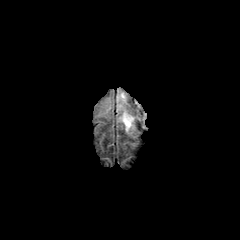
FLAIR MR.
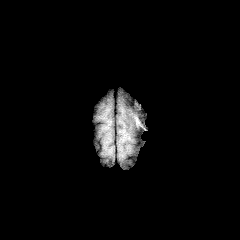
T1-weighted MR.
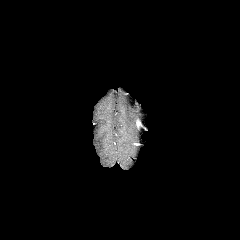
Post-contrast T1-weighted MRI of the same slice.
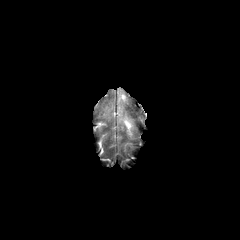
Same slice, T2-weighted MR.
Image size 240x240.
The edema is located at 118:107:136:131.